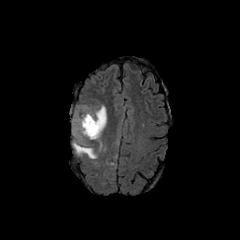
FLAIR MR.
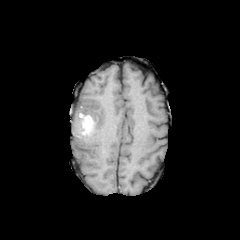
Same slice, T1-weighted magnetic resonance.
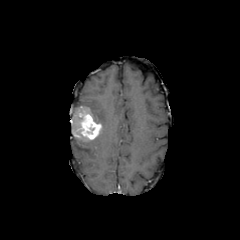
Same slice, post-contrast T1-weighted magnetic resonance.
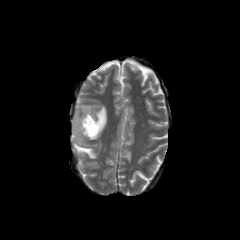
T2-weighted MR.
240x240
enhancing_tumor:
  - {"x1": 71, "y1": 106, "x2": 103, "y2": 141}
edema:
  - {"x1": 72, "y1": 104, "x2": 107, "y2": 158}